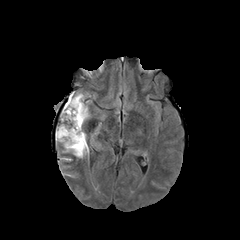
FLAIR MR.
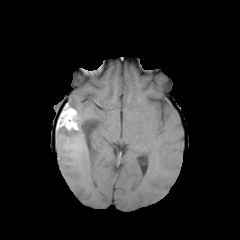
Same slice, T1-weighted MR image.
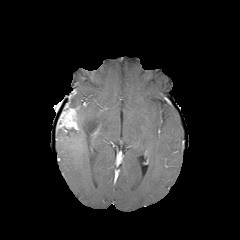
Post-contrast T1-weighted MR of the same slice.
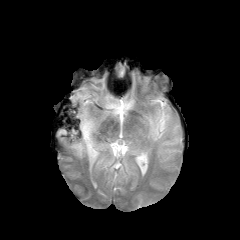
T2-weighted MR.
Brain.
Enhancing tumor: 60,108,77,129.
Non-enhancing tumor core: 57,117,71,131; 72,112,81,138; 84,120,91,140; 62,102,73,113.
Edema: 56,90,96,158.